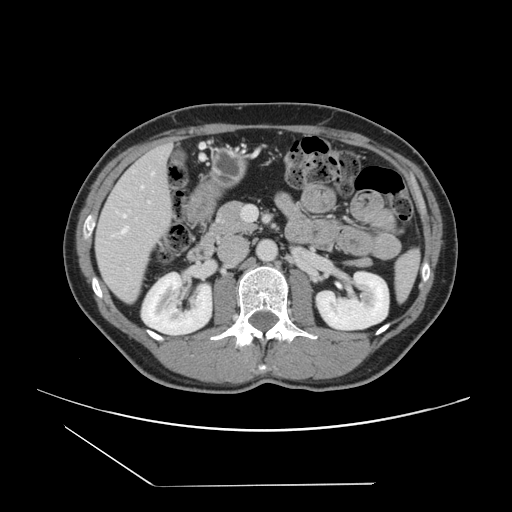

CT image. Liver. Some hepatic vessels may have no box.
2 hepatic vessel regions appear at l=121, t=214, r=123, b=216; l=115, t=233, r=122, b=236.